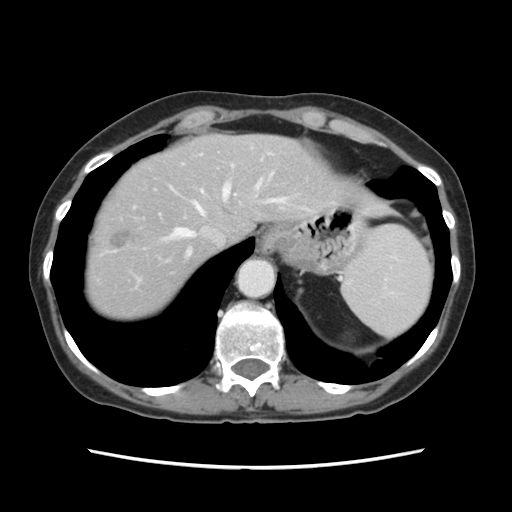 Computed tomography.

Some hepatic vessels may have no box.
liver_tumor:
  - x1=111, y1=230, x2=130, y2=247
hepatic_vessel:
  - x1=201, y1=190, x2=202, y2=192
  - x1=256, y1=181, x2=260, y2=188
  - x1=223, y1=184, x2=228, y2=198
  - x1=268, y1=199, x2=285, y2=202
  - x1=195, y1=204, x2=202, y2=213
  - x1=268, y1=153, x2=271, y2=154
  - x1=173, y1=228, x2=193, y2=236